Liver, CT slice

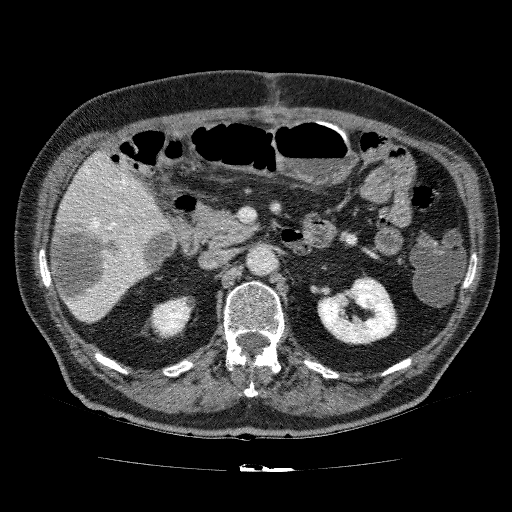

• kidney: region(318, 277, 396, 343); region(150, 297, 190, 337)
• liver: region(56, 148, 181, 323)
• hepatic lesion: region(50, 218, 123, 303); region(139, 226, 175, 275)